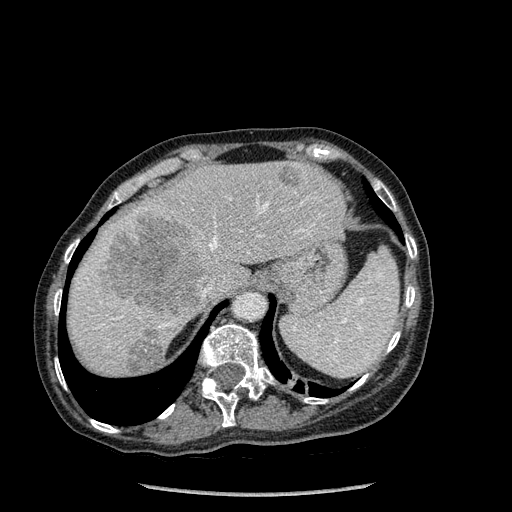
Abdomen | Computed tomography
Lung at {"x1": 260, "y1": 297, "x2": 342, "y2": 397}, {"x1": 68, "y1": 232, "x2": 94, "y2": 280}, {"x1": 58, "y1": 302, "x2": 222, "y2": 425}, {"x1": 363, "y1": 181, "x2": 400, "y2": 235}.
Bone at {"x1": 373, "y1": 181, "x2": 396, "y2": 210}, {"x1": 108, "y1": 190, "x2": 124, "y2": 208}, {"x1": 199, "y1": 323, "x2": 274, "y2": 426}, {"x1": 64, "y1": 239, "x2": 79, "y2": 263}, {"x1": 303, "y1": 397, "x2": 327, "y2": 404}, {"x1": 350, "y1": 374, "x2": 368, "y2": 390}, {"x1": 405, "y1": 234, "x2": 416, "y2": 258}, {"x1": 90, "y1": 419, "x2": 118, "y2": 433}, {"x1": 55, "y1": 358, "x2": 66, "y2": 389}, {"x1": 158, "y1": 404, "x2": 174, "y2": 419}, {"x1": 385, "y1": 331, "x2": 400, "y2": 352}, {"x1": 405, "y1": 285, "x2": 415, "y2": 307}, {"x1": 53, "y1": 289, "x2": 61, "y2": 315}.
Liver at {"x1": 68, "y1": 161, "x2": 346, "y2": 377}.
Liver lesion at {"x1": 98, "y1": 213, "x2": 206, "y2": 313}, {"x1": 127, "y1": 327, "x2": 163, "y2": 372}, {"x1": 279, "y1": 166, "x2": 298, "y2": 186}.